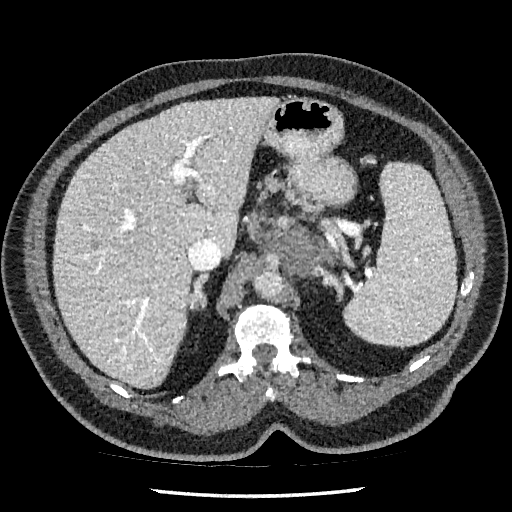 512x512 px, Computed tomography
Segmented structures:
- focal liver lesion: x1=90, y1=240, x2=98, y2=249
- liver: x1=54, y1=98, x2=277, y2=387